Image width 344 mm; CT slice; Slice 198/466

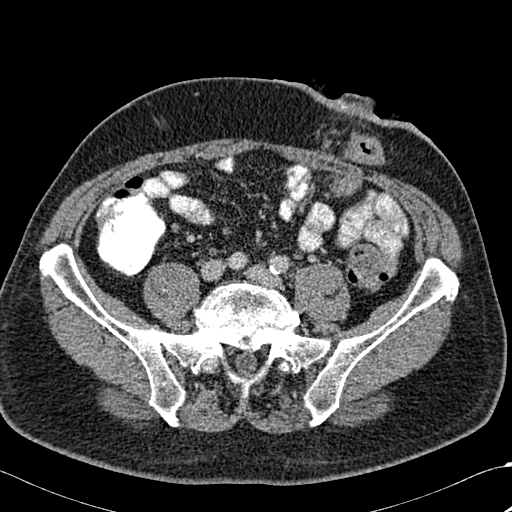

3 bone regions are bounded by 304, 258, 458, 425; 40, 244, 329, 426; 230, 374, 257, 395.